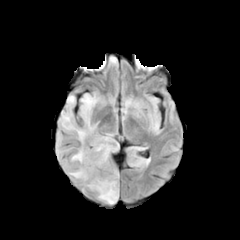
FLAIR MR image.
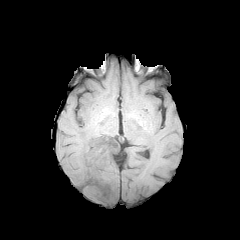
T1-weighted magnetic resonance.
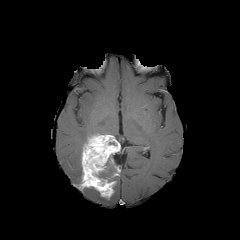
Post-contrast T1-weighted magnetic resonance of the same slice.
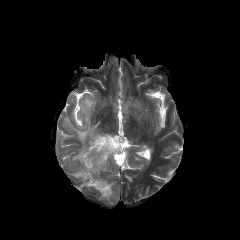
T2-weighted MRI.
240x240 px, Brain
The enhancing tumor is located at x1=80 y1=134 x2=119 y2=197. 5 edema regions are bounded by x1=57 y1=131 x2=62 y2=155, x1=82 y1=175 x2=119 y2=204, x1=69 y1=166 x2=81 y2=179, x1=59 y1=92 x2=97 y2=143, x1=70 y1=146 x2=81 y2=164. 2 non-enhancing tumor core regions appear at x1=98 y1=164 x2=119 y2=181, x1=80 y1=132 x2=104 y2=161.